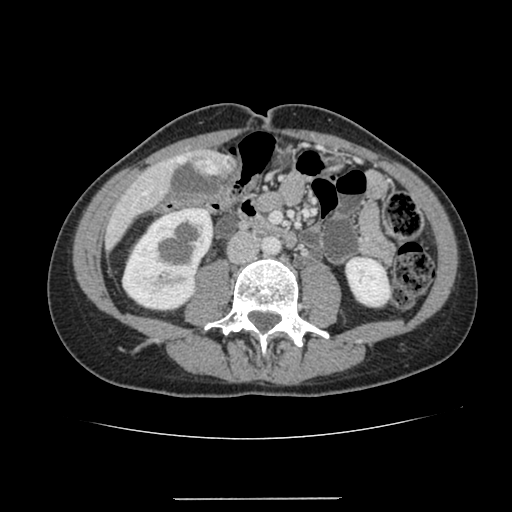
CT scan slice.

Kidney at [123, 208, 211, 308], [346, 258, 389, 305].
Liver lesion at [206, 152, 225, 168].
Liver at [105, 151, 235, 250].